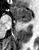

MR; Hippocampus
Anterior hippocampus at {"x1": 11, "y1": 6, "x2": 32, "y2": 21}.